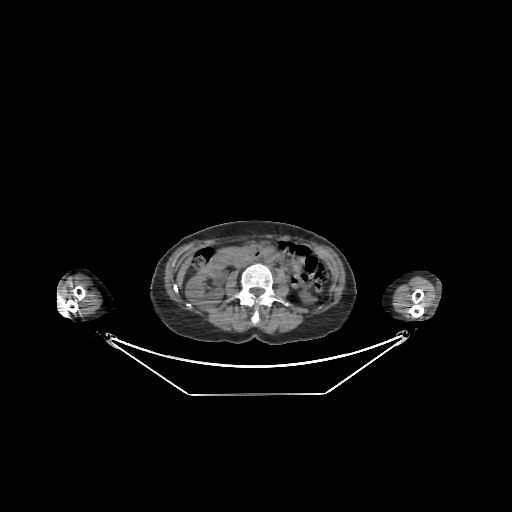
Computed tomography. Liver.
{
  "liver": [
    "177:258:190:284"
  ],
  "kidney": [
    "185:267:226:310",
    "299:290:316:304"
  ]
}